FLAIR MR.
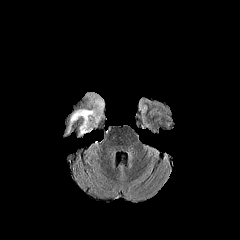
T1-weighted MRI.
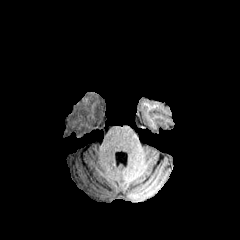
Post-contrast T1-weighted magnetic resonance.
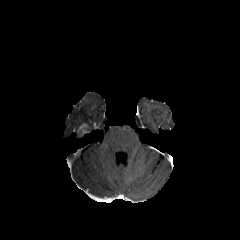
T2-weighted MRI.
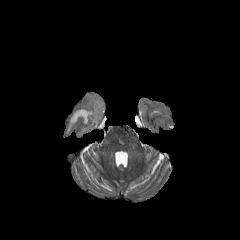
Head.
The edema is bounded by x1=65 y1=92 x2=104 y2=135. The enhancing tumor is bounded by x1=76 y1=123 x2=90 y2=136.